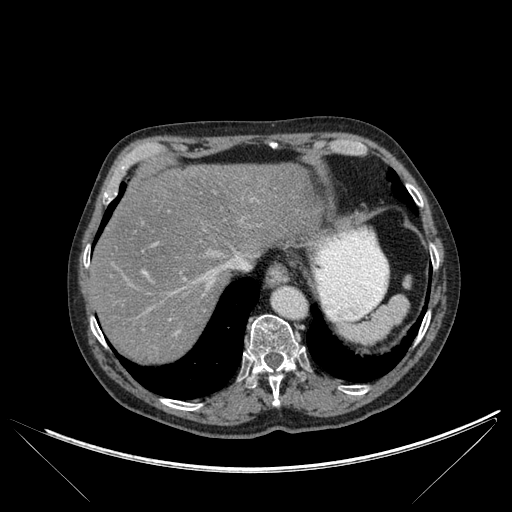

Abdomen; CT scan slice

2 liver regions are bounded by l=213, t=274, r=227, b=295; l=89, t=163, r=318, b=364. 4 lung regions are located at l=117, t=278, r=259, b=399; l=306, t=307, r=424, b=381; l=387, t=169, r=416, b=213; l=96, t=183, r=125, b=240. 8 bone regions are located at l=417, t=312, r=430, b=341; l=406, t=184, r=422, b=205; l=90, t=317, r=105, b=345; l=83, t=247, r=89, b=266; l=243, t=315, r=304, b=405; l=340, t=385, r=367, b=394; l=430, t=245, r=438, b=267; l=161, t=399, r=200, b=410.